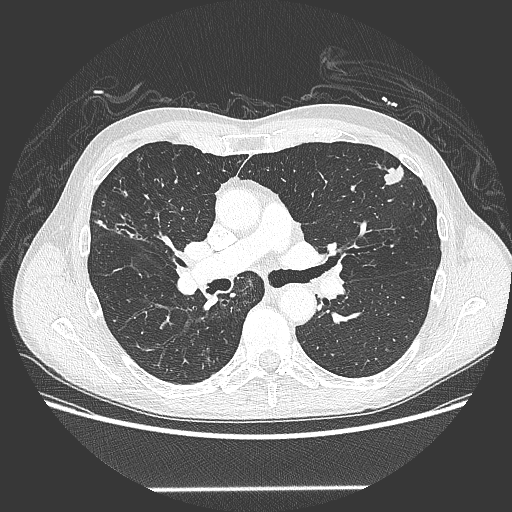
Chest; CT

{"lung_tumor": ["384, 164, 404, 184"]}